Field of view 434 mm wide, 5.00 mm slice spacing | CT scan slice

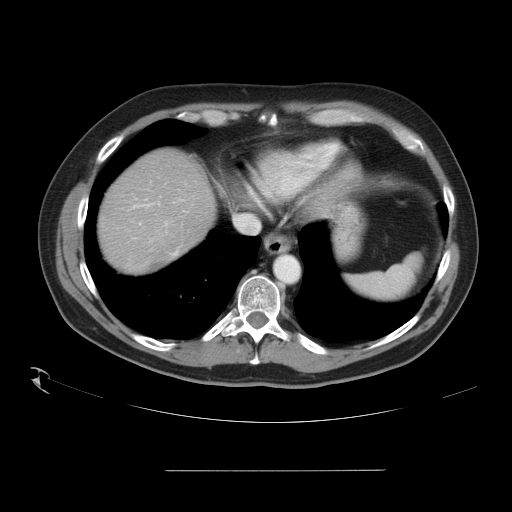
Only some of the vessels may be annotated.
Liver tumor = [148,262,164,271].